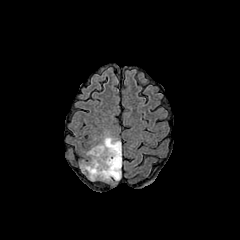
FLAIR MR image.
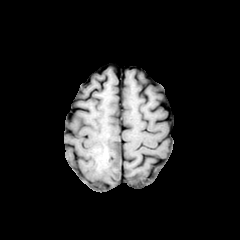
Same slice, T1-weighted MR image.
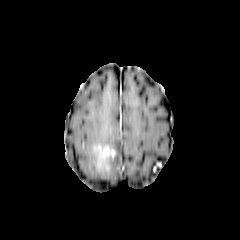
Same slice, post-contrast T1-weighted MR.
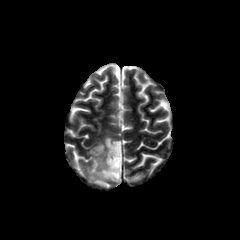
T2-weighted MR.
Head
The enhancing tumor is at box=[97, 146, 115, 159]. The edema is at box=[81, 132, 121, 181]. The non-enhancing tumor core is bounded by box=[93, 144, 121, 175].